CT slice; Abdomen; Image width 480 mm

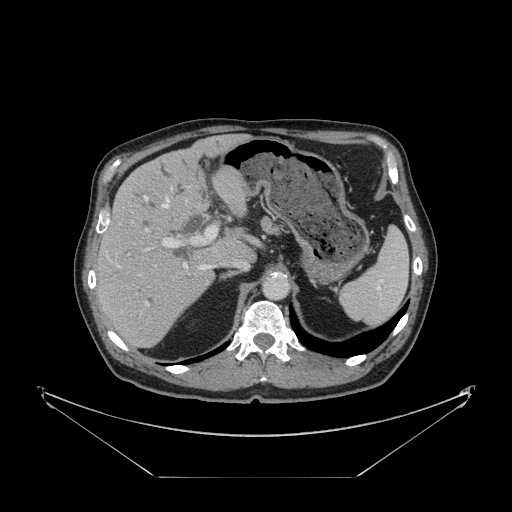

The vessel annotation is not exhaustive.
hepatic vessel: (left=200, top=265, right=211, bottom=269), (left=191, top=226, right=216, bottom=243), (left=144, top=196, right=147, bottom=199), (left=184, top=264, right=186, bottom=268), (left=162, top=198, right=168, bottom=207), (left=145, top=302, right=147, bottom=305), (left=145, top=229, right=148, bottom=231), (left=162, top=238, right=181, bottom=246), (left=114, top=264, right=119, bottom=267)